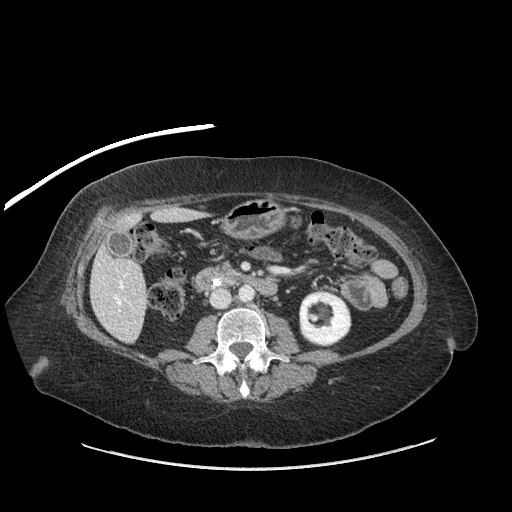 CT

Pancreas: box=[222, 265, 237, 277].